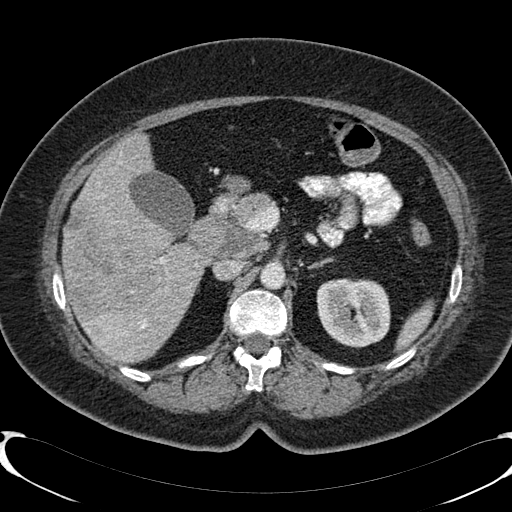
CT scan slice; 512x512
Focal liver lesion: bounding box [x1=67, y1=205, x2=164, y2=320].
Liver: bounding box [x1=64, y1=230, x2=75, y2=289], [x1=74, y1=133, x2=205, y2=362].
Kidney: bounding box [x1=318, y1=280, x2=389, y2=346].